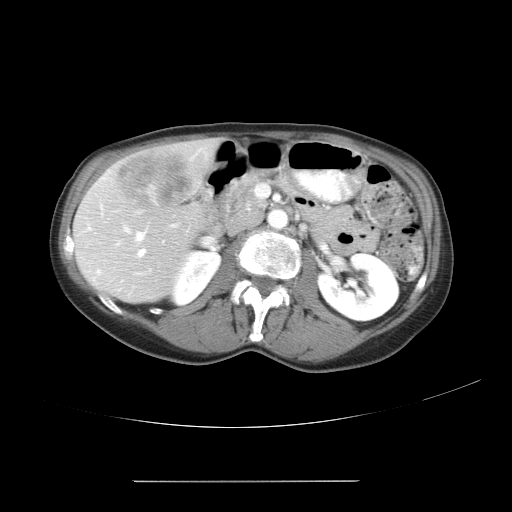 Image size 512x512. Abdomen. CT scan slice.

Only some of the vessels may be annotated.
Liver tumor at x1=116 y1=151 x2=194 y2=211.
Hepatic vessel at x1=137 y1=210 x2=140 y2=212, x1=189 y1=157 x2=192 y2=159, x1=137 y1=248 x2=144 y2=255, x1=171 y1=223 x2=175 y2=226, x1=116 y1=241 x2=118 y2=244, x1=87 y1=227 x2=90 y2=229, x1=135 y1=230 x2=144 y2=239, x1=96 y1=269 x2=99 y2=273, x1=123 y1=226 x2=128 y2=231.